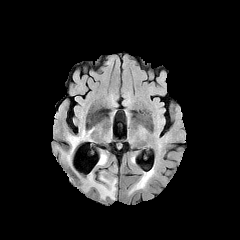
FLAIR MR.
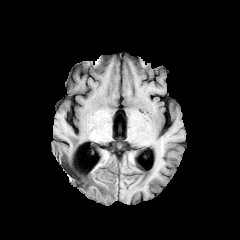
Same slice, T1-weighted MRI.
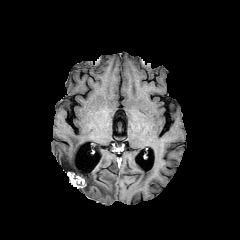
Same slice, post-contrast T1-weighted MR.
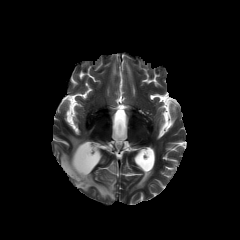
T2-weighted MR image of the same slice.
Head
Edema: <bbox>98, 152, 107, 165</bbox>, <bbox>62, 128, 89, 168</bbox>, <bbox>137, 168, 153, 185</bbox>, <bbox>74, 166, 116, 199</bbox>.